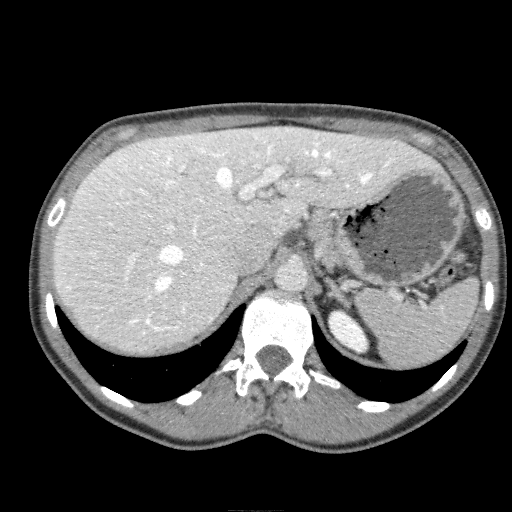 CT image. Image size 512x512. <segmentation>
  <liver><bbox>53, 125, 447, 353</bbox></liver>
  <kidney><bbox>329, 312, 366, 351</bbox></kidney>
</segmentation>